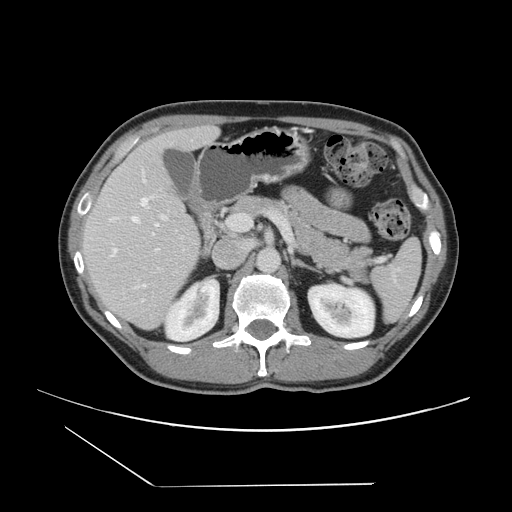

512x512 px, Computed tomography
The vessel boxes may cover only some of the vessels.
8 hepatic vessel regions are located at x1=158, y1=268, x2=159, y2=269; x1=144, y1=204, x2=148, y2=207; x1=131, y1=217, x2=131, y2=220; x1=140, y1=285, x2=144, y2=287; x1=134, y1=222, x2=138, y2=222; x1=139, y1=300, x2=142, y2=302; x1=108, y1=205, x2=109, y2=206; x1=153, y1=195, x2=158, y2=197.